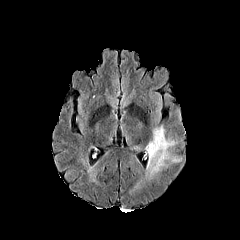
FLAIR magnetic resonance.
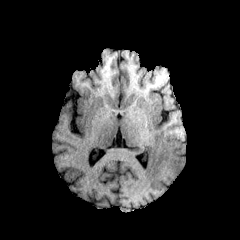
Same slice, T1-weighted MR.
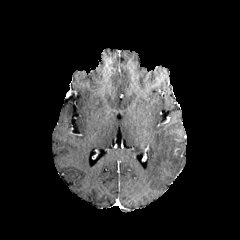
Post-contrast T1-weighted MR image.
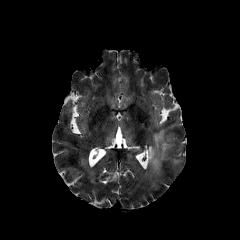
T2-weighted MR image of the same slice.
* edema: bbox(146, 126, 174, 176)